CT slice.
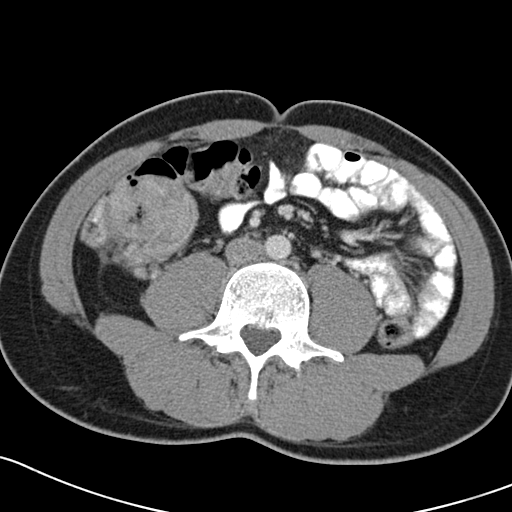

Annotated regions:
* colon tumor: l=94, t=176, r=197, b=262